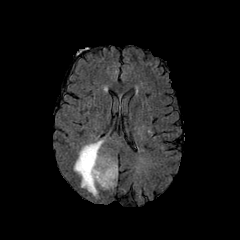
FLAIR magnetic resonance.
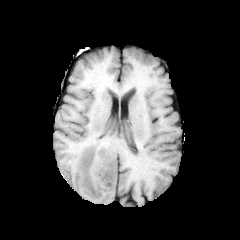
Same slice, T1-weighted magnetic resonance.
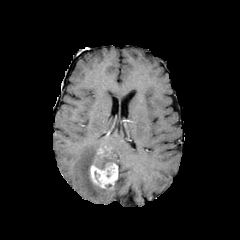
Post-contrast T1-weighted MRI.
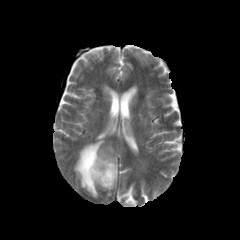
Same slice, T2-weighted MRI.
Head.
• enhancing tumor: 89,158,117,188
• edema: 74,139,111,196